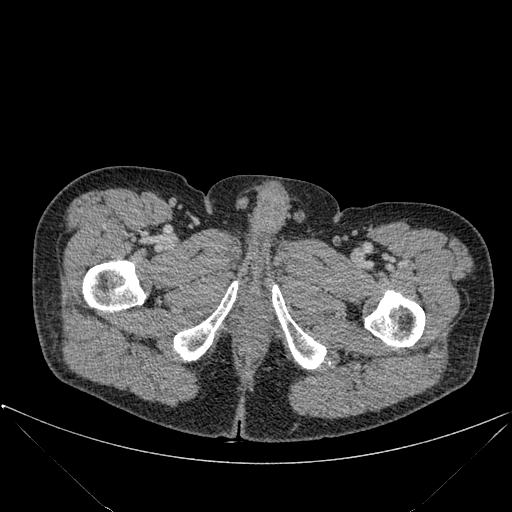 CT image | 512x512
Annotated regions:
• bone: [x1=272, y1=285, x2=326, y2=369], [x1=365, y1=290, x2=424, y2=347], [x1=83, y1=260, x2=145, y2=311], [x1=174, y1=281, x2=237, y2=360]